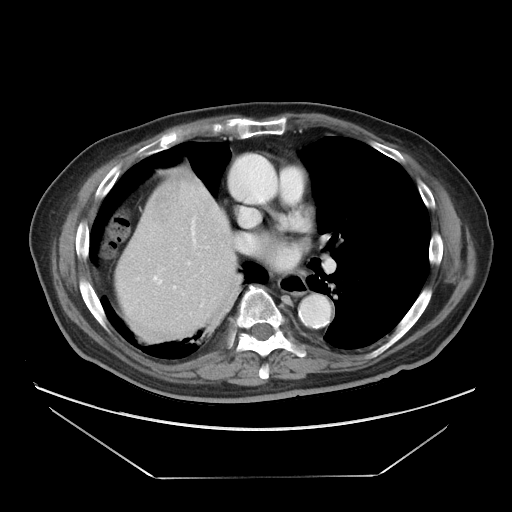 Abdomen; Computed tomography
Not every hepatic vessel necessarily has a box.
Segmented structures:
- hepatic vessel: left=173, top=286, right=175, bottom=288; left=153, top=276, right=161, bottom=284; left=191, top=227, right=193, bottom=231; left=193, top=237, right=193, bottom=240